Slice 24/45 | CT image

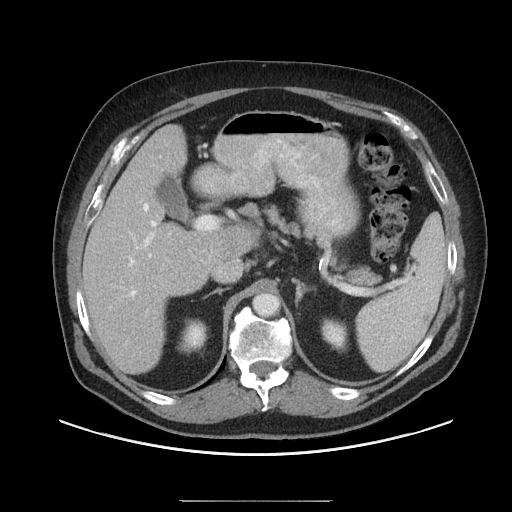 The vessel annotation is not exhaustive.
hepatic_vessel:
  - <box>130,290,135,295</box>
  - <box>144,204,148,210</box>
  - <box>148,254,151,256</box>
  - <box>144,239,148,245</box>
  - <box>129,259,134,265</box>
  - <box>151,221,155,225</box>